Slice index 48. 240x240 px.
FLAIR magnetic resonance.
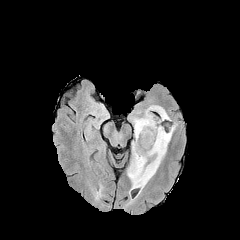
T1-weighted magnetic resonance.
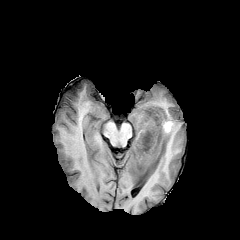
Post-contrast T1-weighted MR.
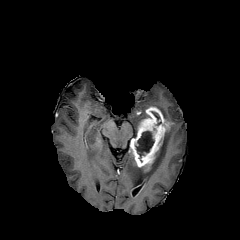
T2-weighted magnetic resonance.
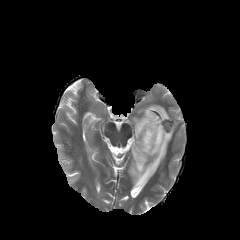
Annotated regions:
• enhancing tumor: rect(130, 107, 165, 167)
• edema: rect(127, 122, 177, 190); rect(145, 105, 171, 120); rect(129, 115, 140, 136)
• non-enhancing tumor core: rect(150, 111, 161, 125); rect(135, 130, 154, 162); rect(154, 137, 163, 156); rect(141, 163, 151, 171)